CT scan slice
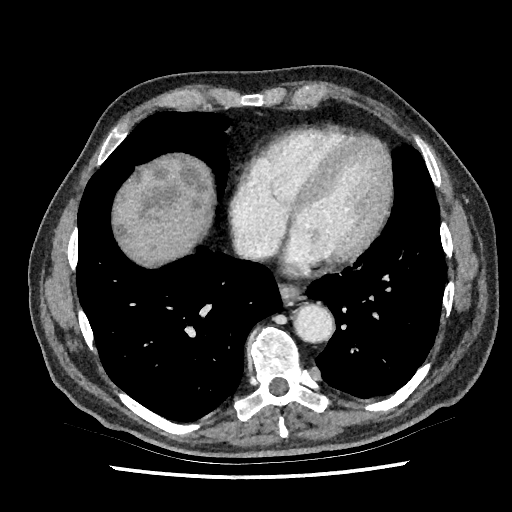 7 hepatic lesion regions are located at region(179, 158, 208, 193); region(131, 169, 142, 183); region(149, 161, 169, 178); region(139, 185, 180, 224); region(118, 191, 127, 202); region(115, 224, 127, 237); region(190, 197, 203, 212). The liver appears at region(113, 156, 210, 264).